Slice 30/93. Image width 442 mm. CT slice. Image size 512x512.
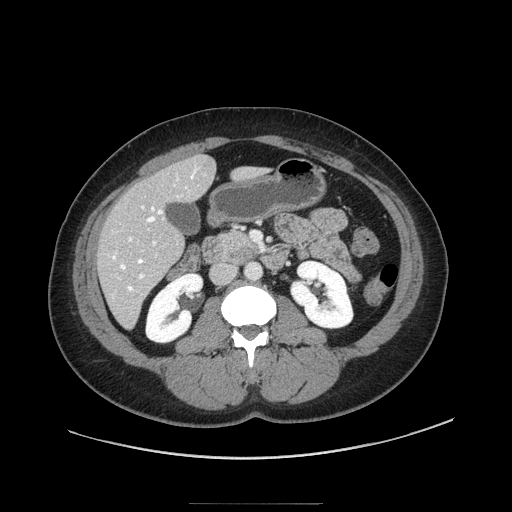

{"pancreatic_tumor": ["(left=225, top=243, right=258, bottom=265)"], "pancreas": ["(left=218, top=230, right=261, bottom=266)"]}